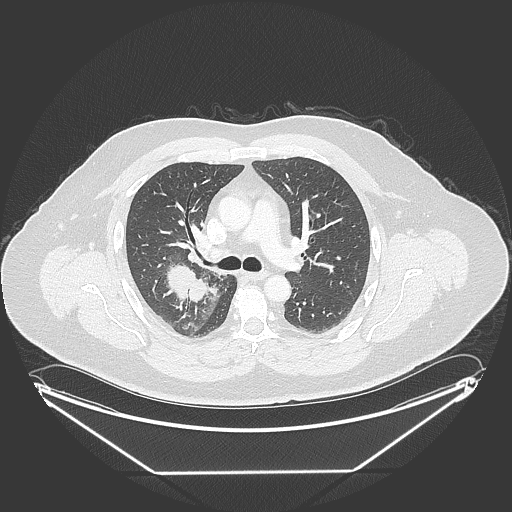 Image size 512x512, CT scan slice
The lung tumor appears at [163, 256, 228, 318].